MR image; Slice 25/39; 36x45; Hippocampus

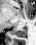 <segmentation>
  <posterior_hippocampus>11,29,26,36</posterior_hippocampus>
</segmentation>